Liver, CT, 512x512 px
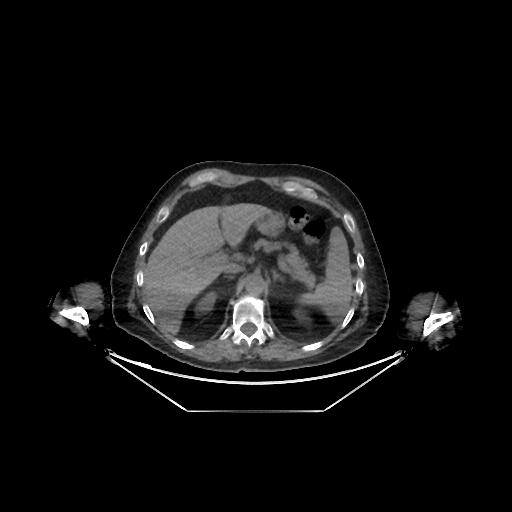
Liver = (141, 204, 271, 334).
Kidney = (194, 289, 217, 315), (293, 304, 311, 324).